FLAIR MR image.
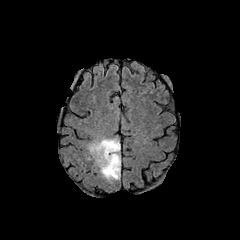
T1-weighted magnetic resonance.
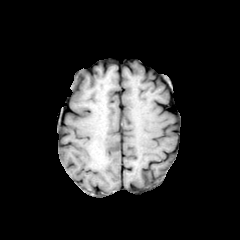
Post-contrast T1-weighted MR.
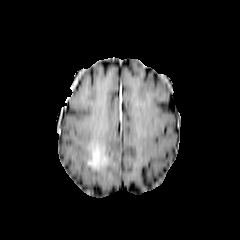
T2-weighted MRI.
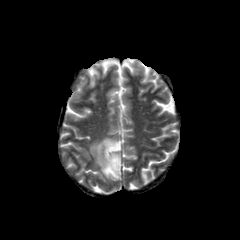
enhancing_tumor:
  - bbox(91, 145, 107, 166)
non-enhancing_tumor_core:
  - bbox(92, 144, 110, 166)
edema:
  - bbox(86, 136, 121, 183)